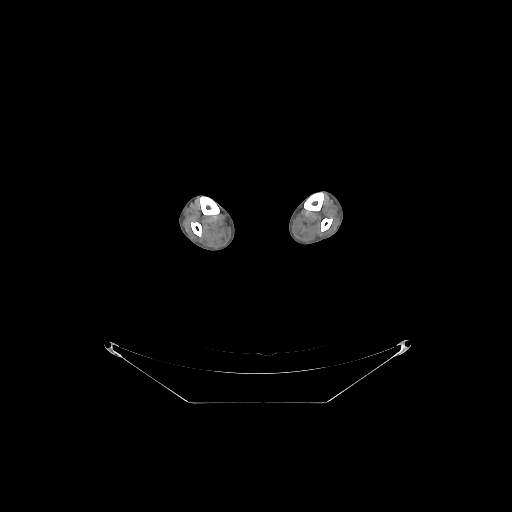
CT scan slice.
4 bone regions are bounded by 200,196,219,216; 321,218,332,231; 304,192,323,211; 191,222,201,236.